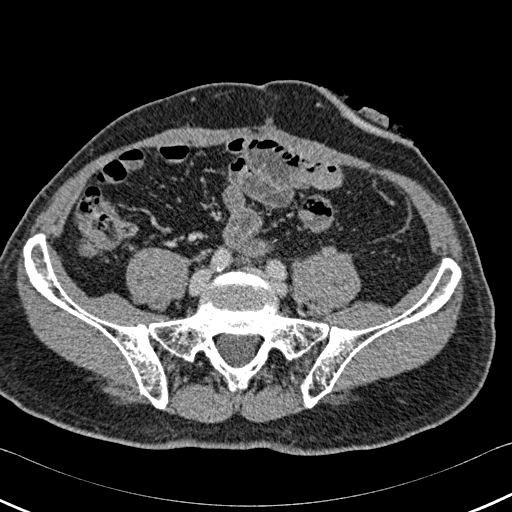 CT scan slice; 512x512 px
Bone: bounding box <box>24,234,460,408</box>.